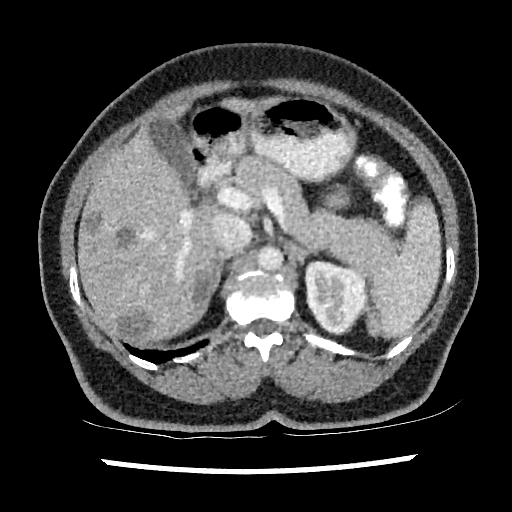 CT scan slice; Liver

kidney:
  - [306, 262, 365, 332]
focal_liver_lesion:
  - [84, 214, 99, 232]
  - [194, 274, 210, 308]
  - [117, 313, 146, 341]
  - [116, 228, 135, 247]
liver:
  - [78, 127, 216, 342]
  - [222, 100, 255, 113]
  - [260, 98, 276, 105]
  - [165, 102, 184, 119]